Head
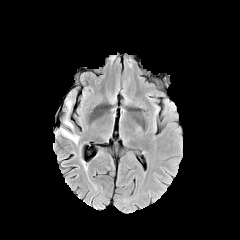
FLAIR MR.
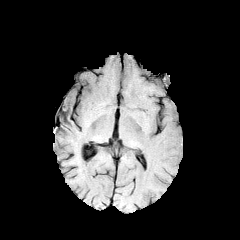
T1-weighted MR.
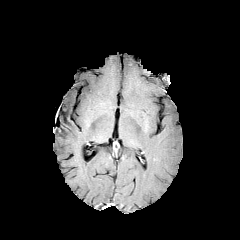
Same slice, post-contrast T1-weighted magnetic resonance.
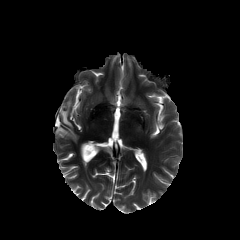
Same slice, T2-weighted MR.
Annotated regions:
- edema: [56, 117, 78, 142], [66, 96, 72, 112]